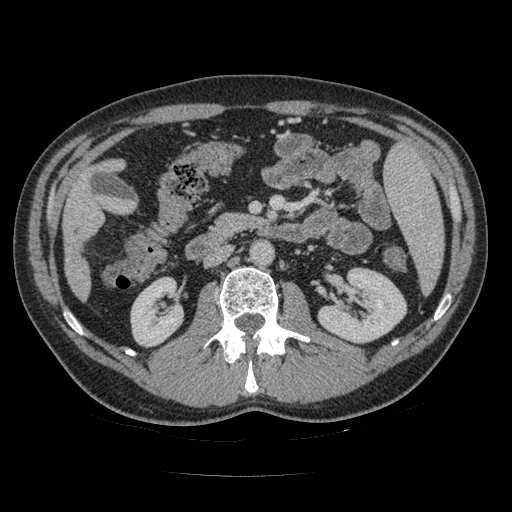

Computed tomography
The pancreas is bounded by x1=214, y1=214, x2=264, y2=237.